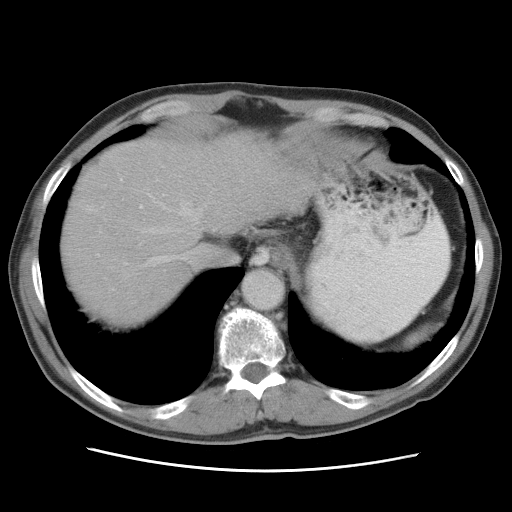

CT scan slice; Liver
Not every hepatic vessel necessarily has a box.
<segmentation>
  <hepatic_vessel>121,180,122,181; 197,212,200,217; 145,228,165,233; 140,264,146,266; 140,205,141,207; 148,194,171,210; 194,236,196,238; 96,254,98,256; 179,201,191,215; 194,218,198,223; 148,246,221,266; 98,230,100,234; 229,256,238,262; 156,179,157,181; 124,263,126,265</hepatic_vessel>
</segmentation>